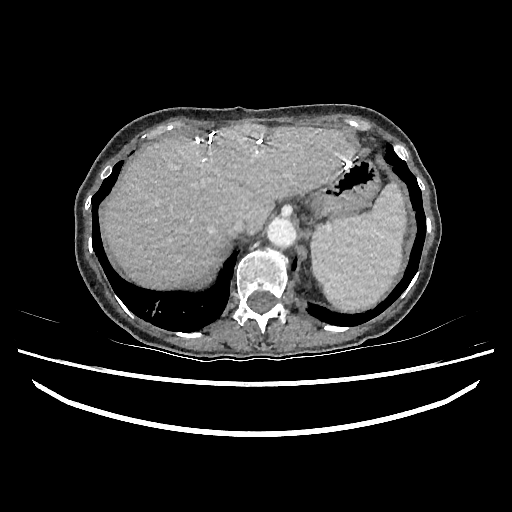
Image size 512x512 | CT image

Liver at 105:124:351:287.